Field of view 472 mm wide, 0.80 mm slice spacing, 512x512 px, CT slice 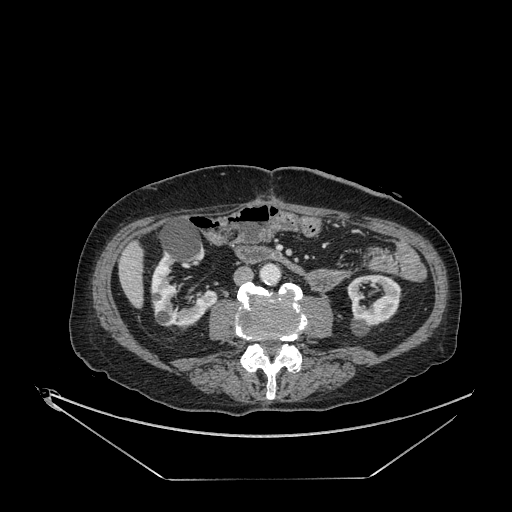 Annotated regions:
- kidney: <box>195,249,203,259</box>, <box>152,253,216,325</box>, <box>348,275,400,325</box>
- liver: <box>119,242,142,307</box>